CT slice; Abdomen 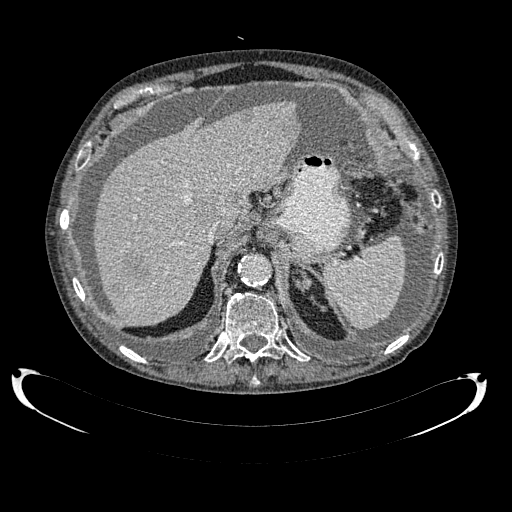 {
  "liver_lesion": [
    "(left=110, top=285, right=122, bottom=300)",
    "(left=196, top=200, right=213, bottom=221)",
    "(left=284, top=123, right=295, bottom=138)",
    "(left=125, top=254, right=146, bottom=277)"
  ],
  "liver": [
    "(left=94, top=100, right=298, bottom=324)"
  ]
}